MR. Heart. 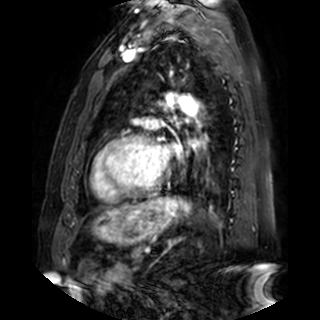
• left atrium: (left=188, top=138, right=198, bottom=147), (left=154, top=145, right=171, bottom=160)